240x240, Image width 240 mm, Brain, Slice 84 of 155
FLAIR magnetic resonance.
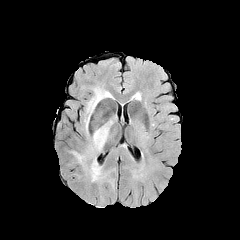
T1-weighted MR.
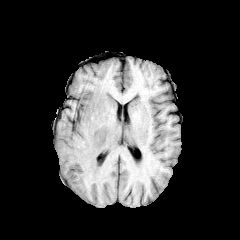
Post-contrast T1-weighted MR image.
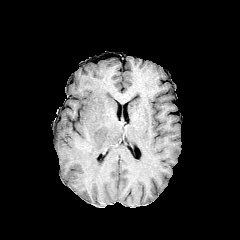
T2-weighted magnetic resonance.
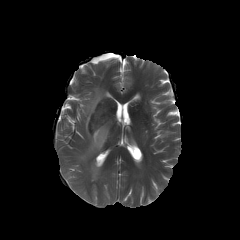
edema: box(87, 121, 111, 155); box(73, 152, 108, 181); box(84, 86, 114, 135)